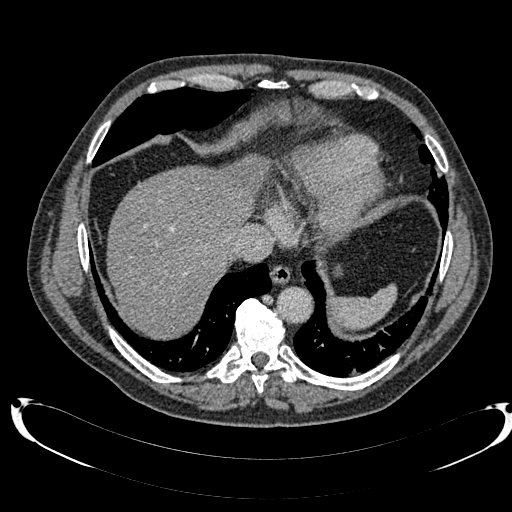 CT. 512x512.

Liver: 107,154,272,336.